Image width 35 mm. Slice 25 of 37. MRI.
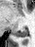

* posterior hippocampus: x1=14, y1=27, x2=27, y2=37